Abdomen. CT scan slice. Slice 207/463. 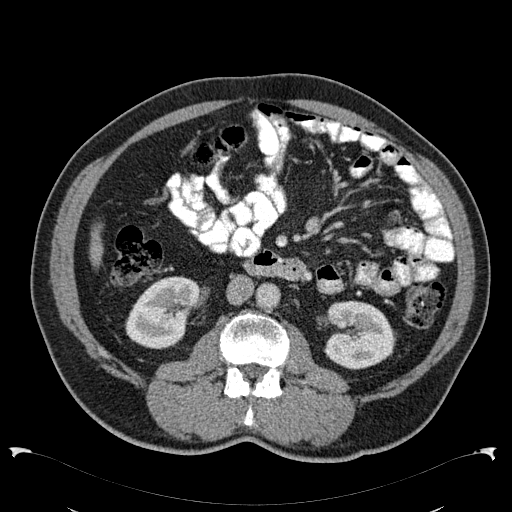 Liver at 91, 226, 102, 268.
Kidney at 126, 276, 199, 348; 324, 301, 394, 368.